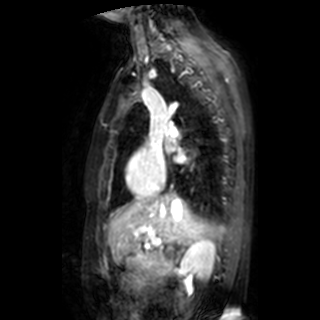
Cardiac | MRI slice

Left atrium: bounding box [x1=165, y1=139, x2=174, y2=150], [x1=176, y1=153, x2=186, y2=162].